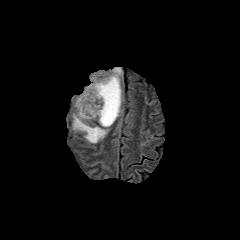
FLAIR MRI.
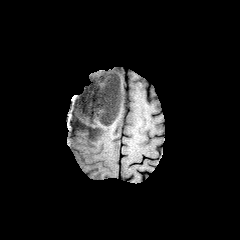
T1-weighted magnetic resonance.
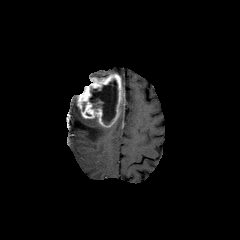
Post-contrast T1-weighted MRI.
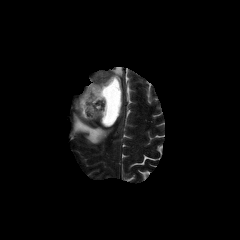
Same slice, T2-weighted MR.
Brain
Enhancing tumor: bounding box (x1=76, y1=72, x2=122, y2=127).
Non-enhancing tumor core: bounding box (x1=90, y1=80, x2=117, y2=124).
Edema: bounding box (x1=72, y1=103, x2=109, y2=144), (x1=110, y1=67, x2=123, y2=77).